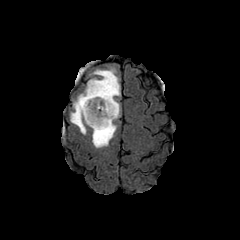
FLAIR magnetic resonance.
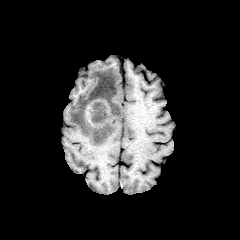
T1-weighted MR.
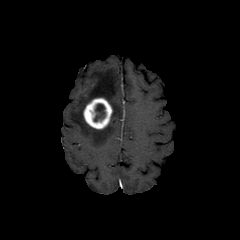
Post-contrast T1-weighted magnetic resonance of the same slice.
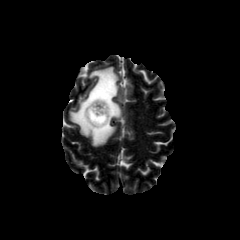
T2-weighted magnetic resonance of the same slice.
Head
Enhancing tumor = [83, 97, 112, 129].
Non-enhancing tumor core = [94, 104, 104, 121].
Edema = [69, 66, 121, 148].